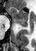

MRI; Hippocampus

Anterior hippocampus = bbox(9, 7, 29, 22).
Posterior hippocampus = bbox(18, 23, 29, 27).